FLAIR MRI.
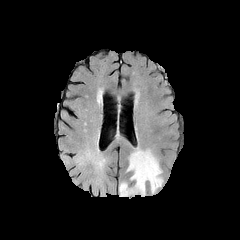
T1-weighted MRI.
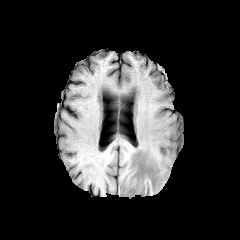
Post-contrast T1-weighted magnetic resonance.
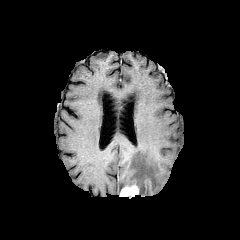
T2-weighted magnetic resonance.
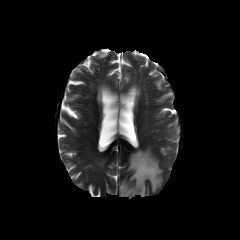
240x240 px, Head
Edema: (127, 148, 163, 195).
Enhancing tumor: (120, 185, 139, 196).